Slice index 68, CT scan slice, Lower abdomen 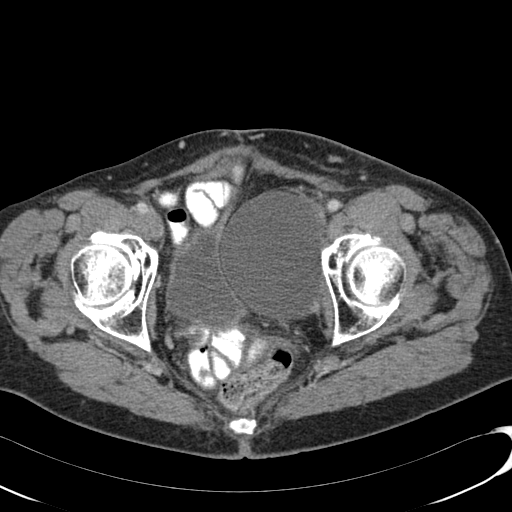 <segmentation>
  <urinary_bladder>bbox(165, 205, 248, 329); bbox(189, 167, 239, 204)</urinary_bladder>
</segmentation>